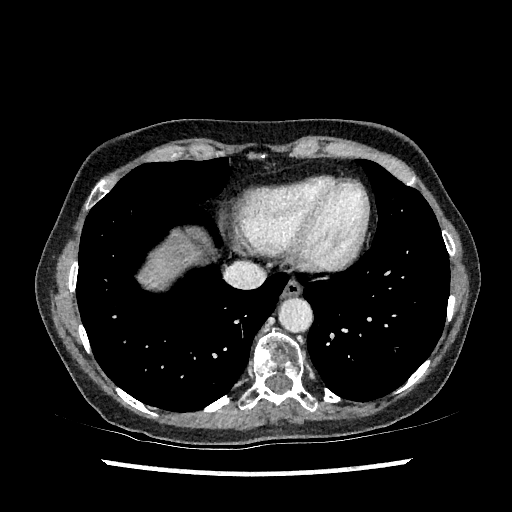

CT
Liver at x1=145, y1=239, x2=202, y2=285.